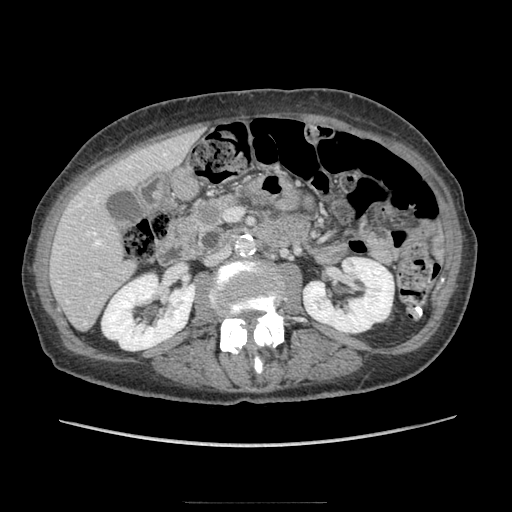
Computed tomography.
Segmented structures:
* pancreas: [173, 193, 238, 257]
* pancreatic tumor: [198, 203, 219, 224]